Slice 78 of 155
FLAIR magnetic resonance.
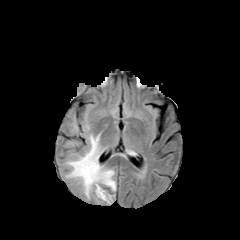
T1-weighted MR.
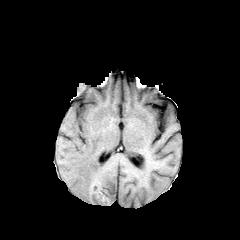
Post-contrast T1-weighted magnetic resonance.
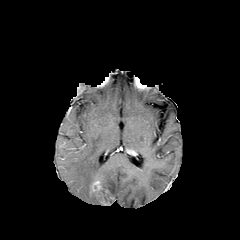
T2-weighted MR.
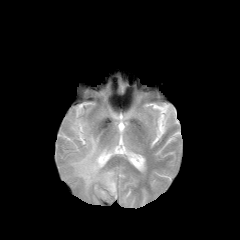
edema: [x1=66, y1=121, x2=116, y2=202]